41x47. Medial temporal lobe. MRI. Slice index 18.

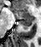

posterior_hippocampus:
  - [19,20,32,29]
anterior_hippocampus:
  - [13,11,33,19]